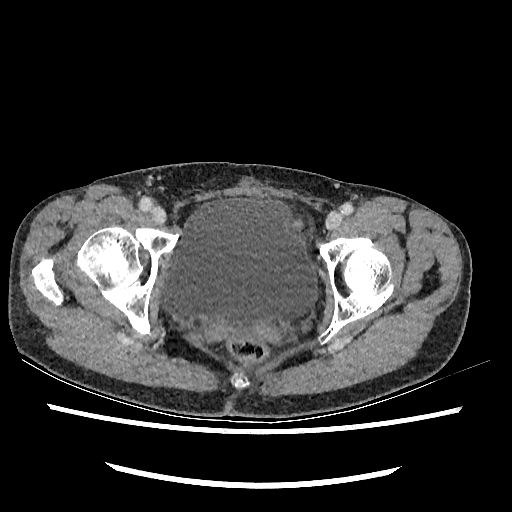
CT image. Pelvis. - urinary bladder: 159,195,317,336